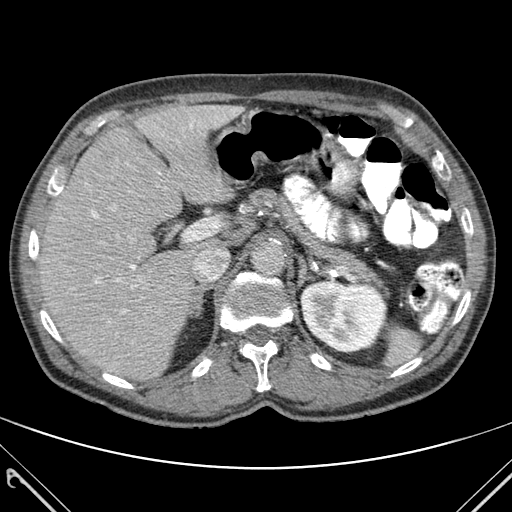

CT slice

Liver — {"x1": 202, "y1": 238, "x2": 223, "y2": 250}, {"x1": 40, "y1": 105, "x2": 244, "y2": 381}.
Kidney — {"x1": 302, "y1": 281, "x2": 385, "y2": 350}.
Bone — {"x1": 221, "y1": 273, "x2": 292, "y2": 331}, {"x1": 29, "y1": 230, "x2": 38, "y2": 258}, {"x1": 47, "y1": 170, "x2": 62, "y2": 199}, {"x1": 434, "y1": 152, "x2": 449, "y2": 178}, {"x1": 462, "y1": 209, "x2": 472, "y2": 233}, {"x1": 103, "y1": 374, "x2": 132, "y2": 388}, {"x1": 240, "y1": 341, "x2": 277, "y2": 391}, {"x1": 391, "y1": 358, "x2": 421, "y2": 376}, {"x1": 192, "y1": 359, "x2": 211, "y2": 376}, {"x1": 40, "y1": 311, "x2": 60, "y2": 340}, {"x1": 454, "y1": 292, "x2": 470, "y2": 323}, {"x1": 311, "y1": 354, "x2": 330, "y2": 369}.